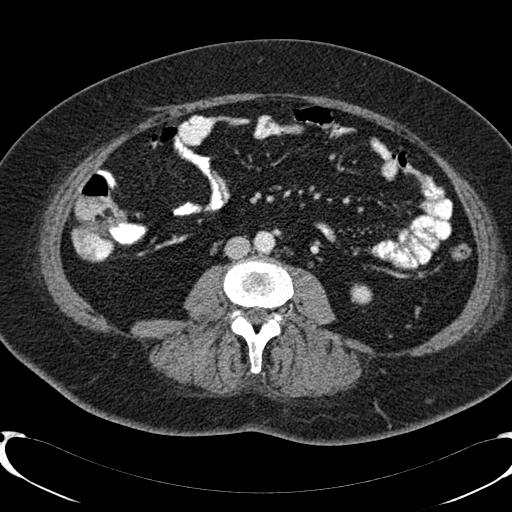

Abdomen, CT scan slice
Annotated regions:
- kidney: (x1=348, y1=285, x2=370, y2=305)